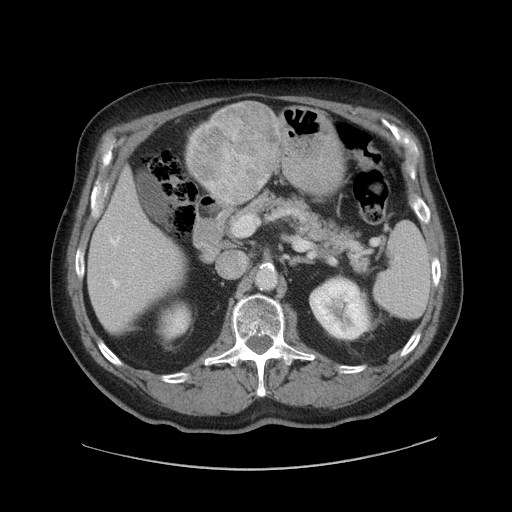

CT image
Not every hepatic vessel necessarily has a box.
Hepatic vessel = rect(110, 236, 120, 243); rect(112, 280, 117, 287).
Liver tumor = rect(188, 102, 281, 203).